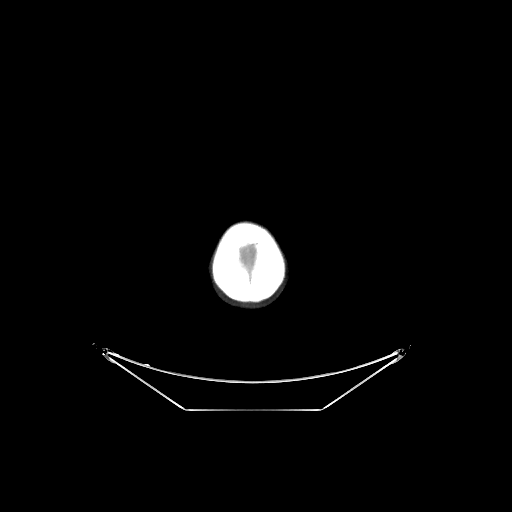
CT scan slice
The brain is at 239:244:256:280.